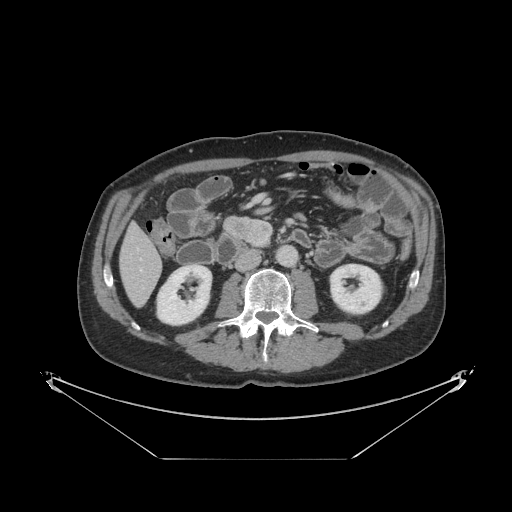
CT image
The pancreatic tumor is located at [223, 216, 272, 247]. The pancreas appears at [219, 214, 239, 234].